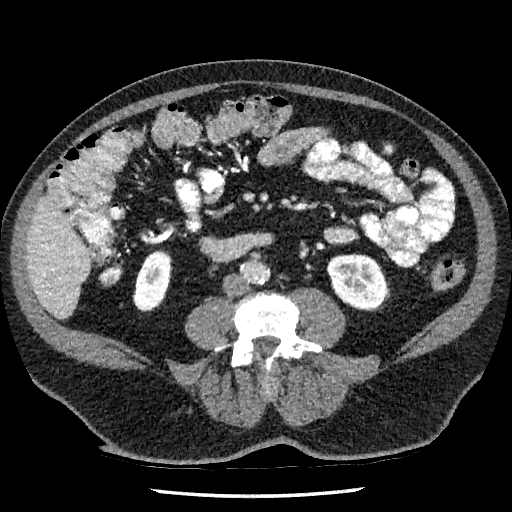
Abdomen. CT slice.

Liver at <bbox>27, 194, 89, 318</bbox>.
Kidney at <bbox>134, 252, 169, 309</bbox>, <bbox>328, 255, 386, 308</bbox>.